Image width 416 mm; CT scan slice; Abdomen

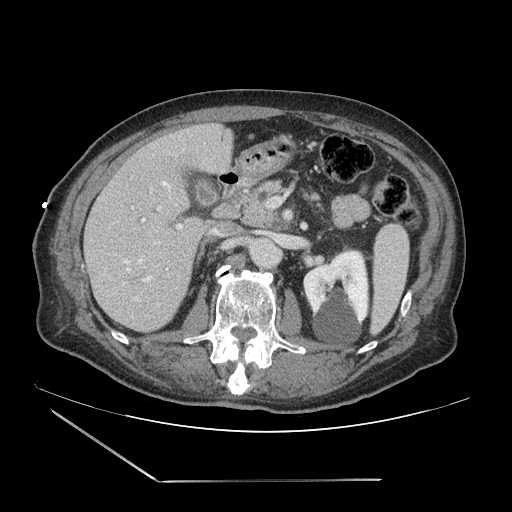 <segmentation>
  <pancreas>region(299, 188, 324, 214); region(246, 181, 282, 227)</pancreas>
</segmentation>